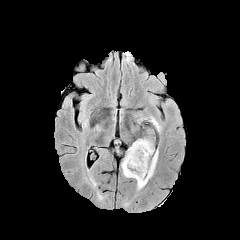
FLAIR magnetic resonance.
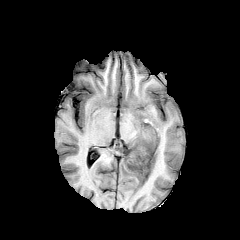
T1-weighted MRI.
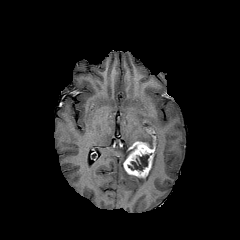
Post-contrast T1-weighted MR image.
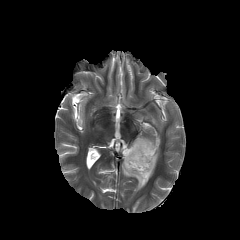
T2-weighted MRI.
Brain
Edema: bounding box 133 138 153 143, 121 147 158 189, 137 116 162 132.
Enhancing tumor: bounding box 123 141 155 177.
Non-enhancing tumor core: bounding box 127 153 153 171.